Slice 28/36. CT scan slice. Liver. 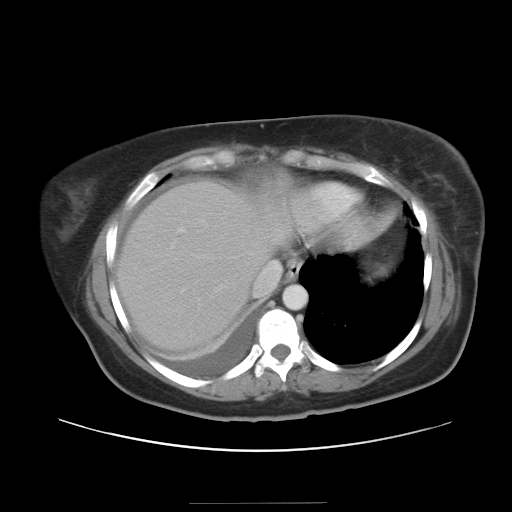

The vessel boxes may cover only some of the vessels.
2 hepatic vessel regions appear at <box>250,253,252,254</box>, <box>255,262,280,296</box>.